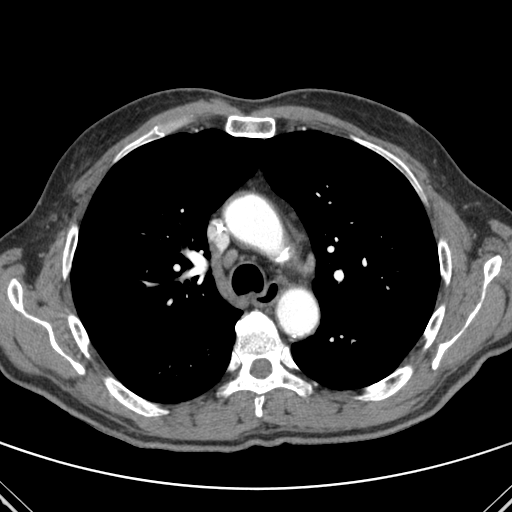 Chest; CT scan slice
bone: (62,225,77,278), (482,255,501,298), (432,331,462,369), (358,366,412,400), (7,279,84,374), (354,137,416,183), (438,239,451,284), (226,115,274,137), (222,311,311,416), (424,305,444,348), (104,377,167,416), (115,132,151,160), (68,314,89,357), (464,303,480,327) | lung: (71,129,439,403)